CT. Abdomen.

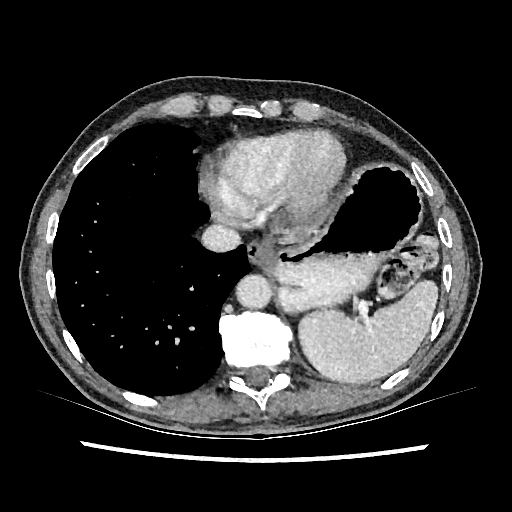 liver:
  - box(278, 207, 327, 243)